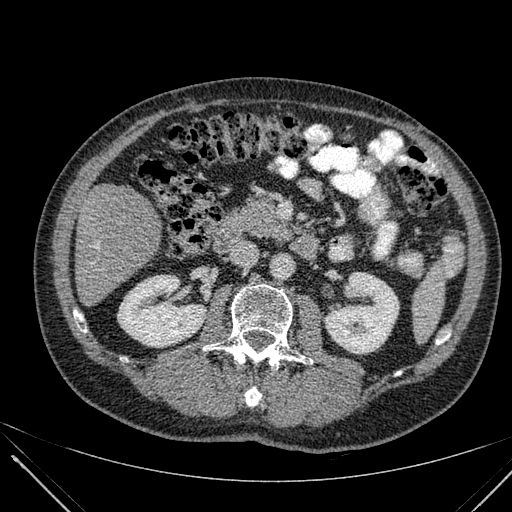
Abdomen, Computed tomography
Kidney: {"x1": 325, "y1": 272, "x2": 398, "y2": 353}, {"x1": 118, "y1": 275, "x2": 205, "y2": 346}.
Liver: {"x1": 76, "y1": 183, "x2": 162, "y2": 305}.